Head
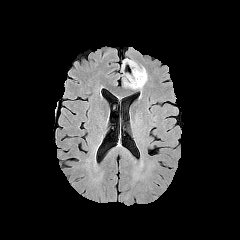
FLAIR MR image.
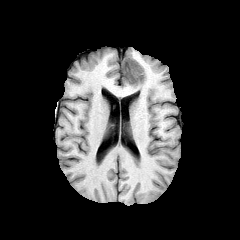
Same slice, T1-weighted MRI.
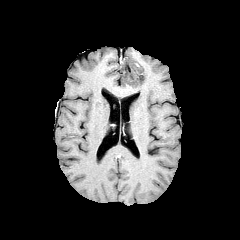
Post-contrast T1-weighted magnetic resonance of the same slice.
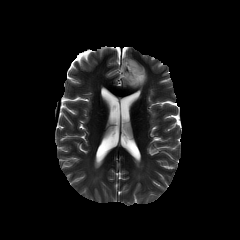
T2-weighted MR.
The non-enhancing tumor core is bounded by x1=124, y1=60, x2=143, y2=81. 2 edema regions are located at x1=121, y1=60, x2=131, y2=74; x1=122, y1=66, x2=147, y2=91.